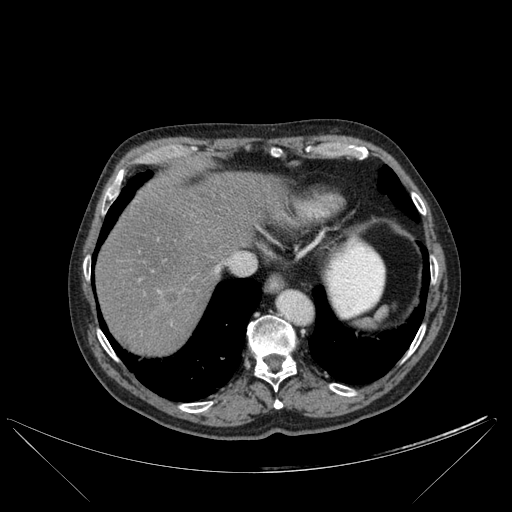
Computed tomography; Image size 512x512; Liver
bone:
  - (left=430, top=260, right=438, bottom=280)
  - (left=274, top=400, right=282, bottom=408)
  - (left=83, top=260, right=90, bottom=278)
  - (left=329, top=383, right=355, bottom=396)
  - (left=105, top=177, right=120, bottom=199)
  - (left=247, top=315, right=296, bottom=390)
  - (left=270, top=149, right=280, bottom=157)
  - (left=408, top=325, right=425, bottom=355)
  - (left=179, top=402, right=212, bottom=412)
  - (left=412, top=193, right=425, bottom=214)
  - (left=97, top=330, right=116, bottom=359)
lung:
  - (left=378, top=165, right=418, bottom=221)
  - (left=93, top=172, right=151, bottom=263)
  - (left=98, top=278, right=261, bottom=401)
  - (left=309, top=245, right=429, bottom=383)
liver:
  - (left=96, top=172, right=286, bottom=356)
hepatic_lesion:
  - (left=164, top=291, right=177, bottom=302)